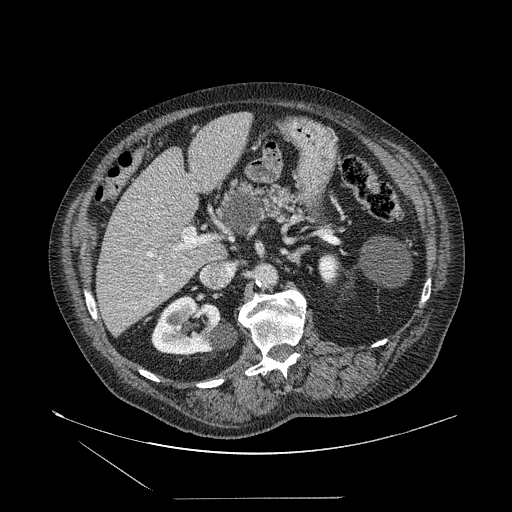
512x512. CT scan slice.
Pancreatic tumor = {"x1": 223, "y1": 190, "x2": 259, "y2": 230}.
Pancreas = {"x1": 218, "y1": 180, "x2": 314, "y2": 235}.